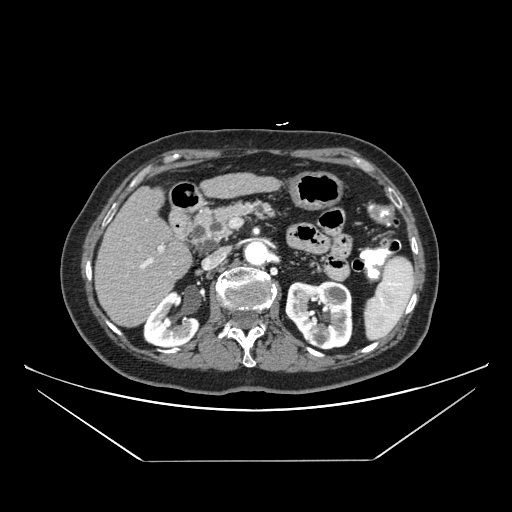
CT slice. Abdomen.

Annotated regions:
• pancreas: 186,201,277,250
• pancreatic tumor: 196,238,217,253